512x512; CT scan slice 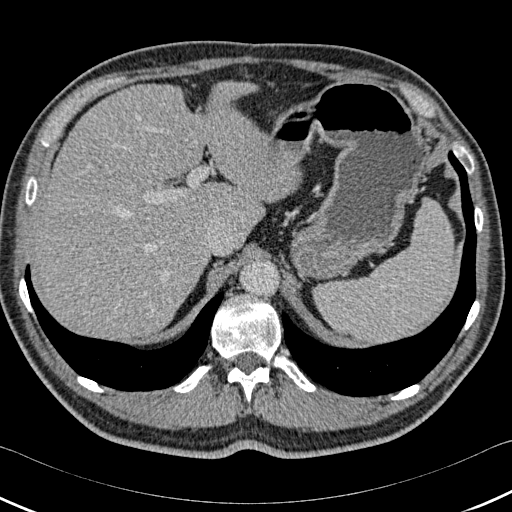 Liver: bounding box bbox=[35, 81, 299, 340].
Bone: bounding box bbox=[211, 295, 280, 363]; bbox=[19, 279, 32, 312]; bbox=[274, 356, 315, 391]; bbox=[174, 366, 210, 392]; bbox=[228, 367, 269, 401]; bbox=[26, 177, 37, 205]; bbox=[391, 385, 419, 399]; bbox=[453, 144, 474, 173]; bbox=[464, 301, 479, 329]; bbox=[77, 377, 103, 392]; bbox=[475, 207, 483, 231].
Lung: bounding box bbox=[281, 151, 476, 396]; bbox=[24, 264, 224, 391].